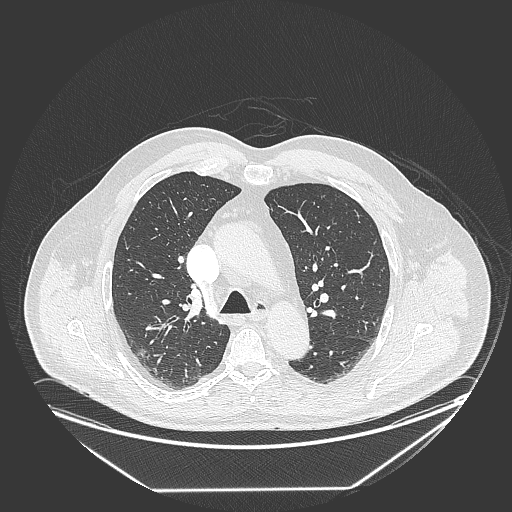
Chest. CT scan slice.

The lung tumor is located at <bbox>137, 348, 149, 358</bbox>.